Thorax. 512x512. CT scan slice.

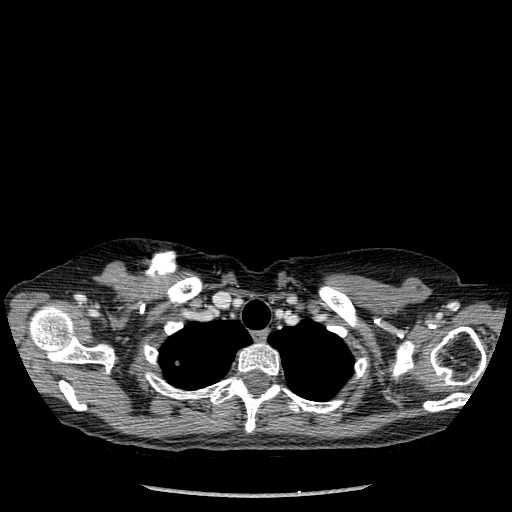 2 lung regions are located at {"x1": 159, "y1": 300, "x2": 270, "y2": 389}, {"x1": 268, "y1": 319, "x2": 353, "y2": 400}. 13 bone regions appear at {"x1": 327, "y1": 324, "x2": 346, "y2": 337}, {"x1": 143, "y1": 344, "x2": 157, "y2": 364}, {"x1": 429, "y1": 326, "x2": 486, "y2": 386}, {"x1": 423, "y1": 392, "x2": 469, "y2": 411}, {"x1": 58, "y1": 380, "x2": 86, "y2": 410}, {"x1": 166, "y1": 276, "x2": 202, "y2": 304}, {"x1": 390, "y1": 342, "x2": 414, "y2": 379}, {"x1": 164, "y1": 321, "x2": 182, "y2": 334}, {"x1": 354, "y1": 357, "x2": 367, "y2": 378}, {"x1": 145, "y1": 372, "x2": 343, "y2": 432}, {"x1": 238, "y1": 343, "x2": 278, "y2": 375}, {"x1": 319, "y1": 286, "x2": 360, "y2": 328}, {"x1": 29, "y1": 304, "x2": 115, "y2": 373}.